CT slice. Slice index 55. Field of view 446 mm wide, 2.50 mm slice spacing. 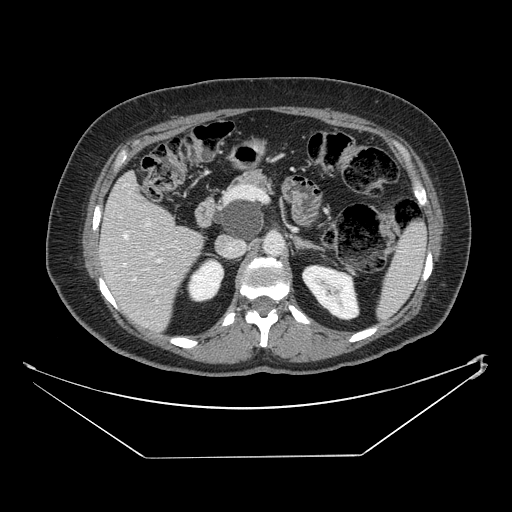 {
  "pancreas": [
    "(x1=229, y1=169, x2=275, y2=194)",
    "(x1=211, y1=199, x2=266, y2=242)"
  ],
  "pancreatic_tumor": [
    "(x1=213, y1=201, x2=263, y2=237)"
  ]
}